Abdomen; CT scan slice
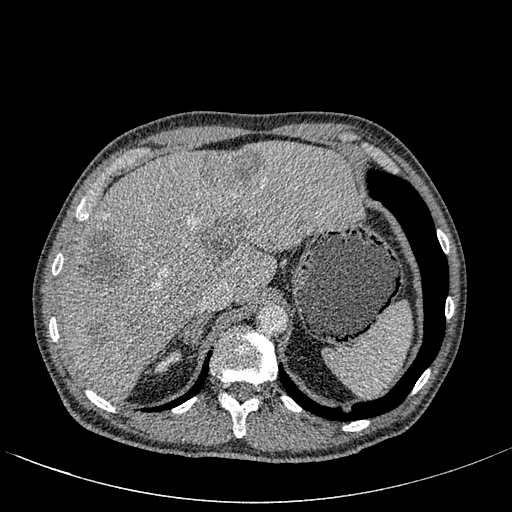
Kidney: bounding box (left=155, top=351, right=180, bottom=372).
Hepatic lesion: bounding box (left=80, top=230, right=131, bottom=287), (left=203, top=149, right=264, bottom=187), (left=200, top=217, right=244, bottom=263), (left=89, top=320, right=107, bottom=341).
Liver: bounding box (left=60, top=140, right=363, bottom=399).